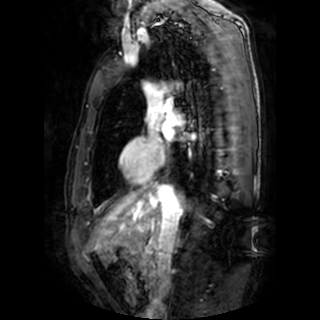
MR image, 320x320 px
* left atrium: [162,128,173,140]